41x47. Hippocampus. MR.
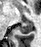

posterior_hippocampus:
  - [18, 20, 32, 34]